Image size 34x48 | Image width 34 mm | MRI slice 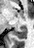
posterior_hippocampus:
  - (left=13, top=28, right=26, bottom=38)